Image size 512x512 | CT 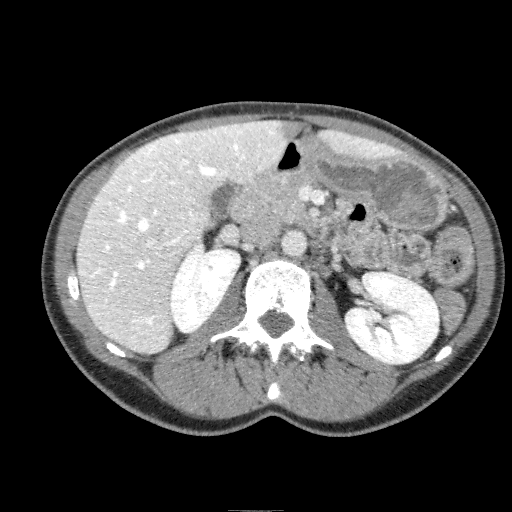
kidney: bbox=[170, 244, 239, 332]; bbox=[345, 272, 438, 363] | liver lesion: bbox=[277, 120, 305, 140] | liver: bbox=[77, 119, 298, 353]; bbox=[316, 130, 400, 159]